Head | Field of view 240 mm wide, 1.00 mm slice spacing | 240x240 px
FLAIR magnetic resonance.
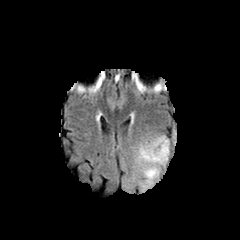
T1-weighted MR image.
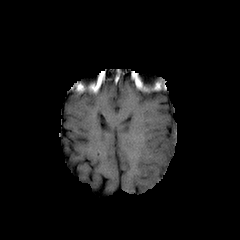
Post-contrast T1-weighted magnetic resonance.
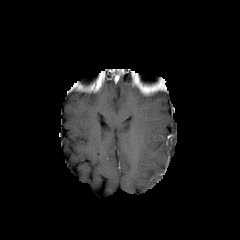
T2-weighted MRI.
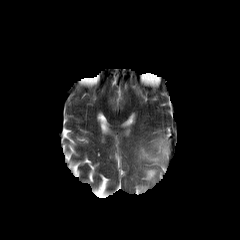
Edema — [137,134,169,192].